FLAIR MRI.
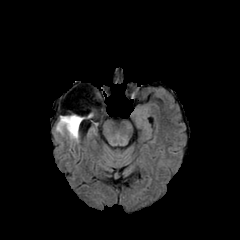
T1-weighted MRI.
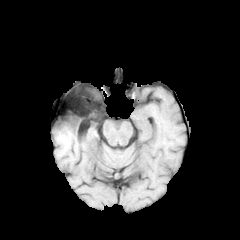
Post-contrast T1-weighted MRI.
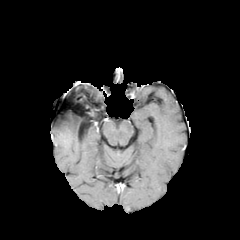
T2-weighted MRI.
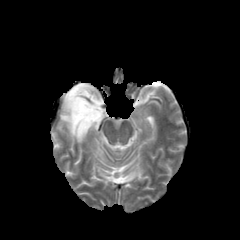
Brain.
non-enhancing tumor core: (x1=62, y1=111, x2=97, y2=129) | edema: (x1=56, y1=117, x2=83, y2=143)